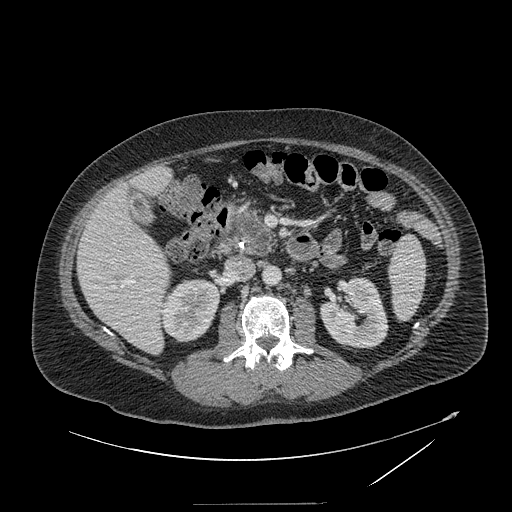 CT
Pancreas = x1=233, y1=208, x2=277, y2=256.